Slice index 81
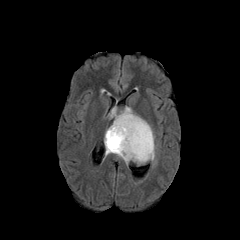
FLAIR MR image.
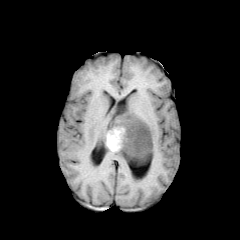
T1-weighted magnetic resonance.
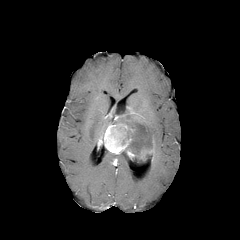
Same slice, post-contrast T1-weighted magnetic resonance.
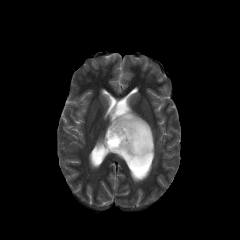
T2-weighted MR of the same slice.
2 enhancing tumor regions are located at x1=104 y1=113 x2=143 y2=159, x1=140 y1=147 x2=154 y2=158. 2 edema regions appear at x1=116 y1=155 x2=129 y2=166, x1=103 y1=105 x2=157 y2=167. The non-enhancing tumor core appears at x1=120 y1=121 x2=152 y2=165.